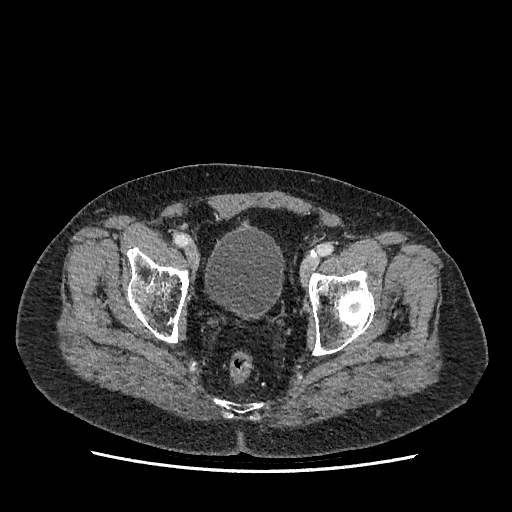

CT slice, Pelvis
{
  "urinary_bladder": [
    "(left=205, top=230, right=283, bottom=315)"
  ]
}